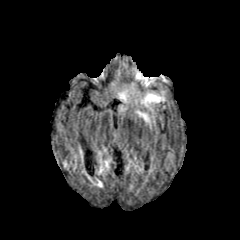
FLAIR MR image.
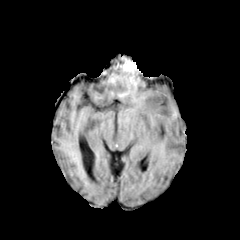
T1-weighted MR image.
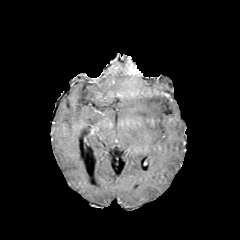
Post-contrast T1-weighted MR image of the same slice.
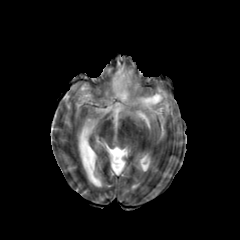
Same slice, T2-weighted MRI.
240x240 px
Findings:
• edema: {"x1": 120, "y1": 90, "x2": 128, "y2": 102}, {"x1": 141, "y1": 93, "x2": 163, "y2": 109}, {"x1": 136, "y1": 110, "x2": 149, "y2": 123}